Computed tomography | Abdomen
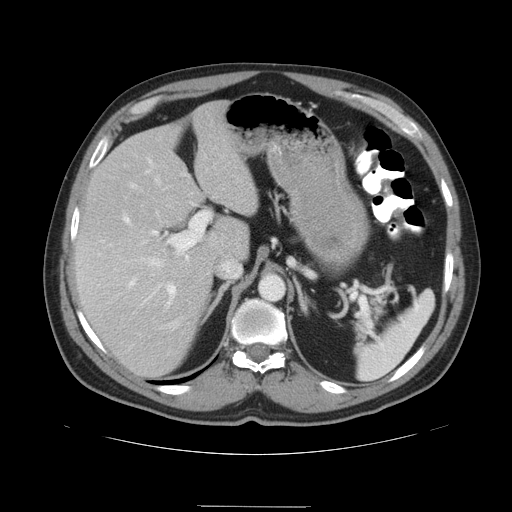 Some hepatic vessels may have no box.
partial: true
hepatic_vessel:
  # 15 of 18 shown
  - <box>147,285,162,301</box>
  - <box>155,177,160,184</box>
  - <box>182,172,186,176</box>
  - <box>220,260,237,277</box>
  - <box>127,280,135,288</box>
  - <box>151,230,157,235</box>
  - <box>130,184,136,188</box>
  - <box>109,244,111,246</box>
  - <box>123,216,130,224</box>
  - <box>161,320,179,329</box>
  - <box>100,241,103,242</box>
  - <box>147,160,154,172</box>
  - <box>169,211,209,260</box>
  - <box>136,258,162,266</box>
  - <box>166,283,176,307</box>